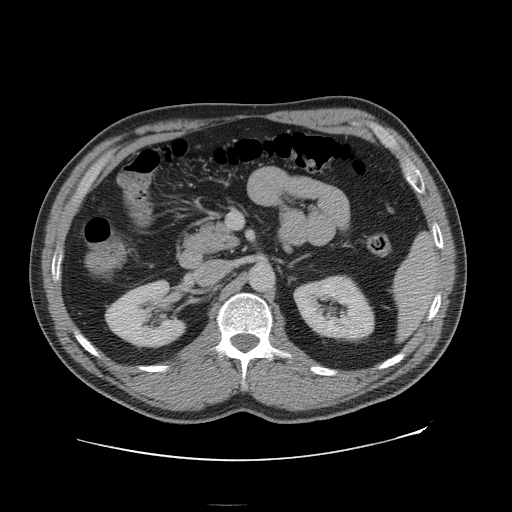

CT slice
The colon tumor is at 86,242,123,273.